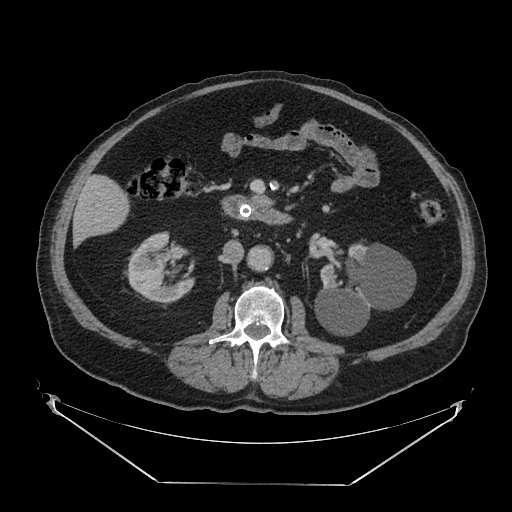
CT slice; Abdomen

Pancreas: region(253, 195, 272, 206).